Image width 240 mm.
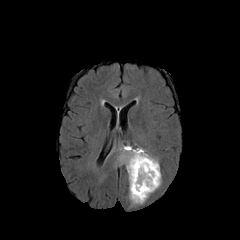
FLAIR magnetic resonance.
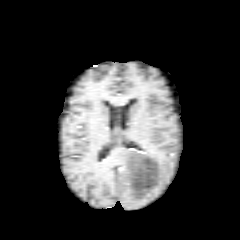
T1-weighted magnetic resonance of the same slice.
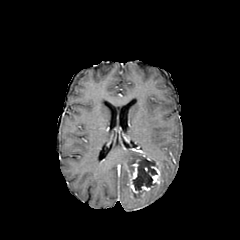
Post-contrast T1-weighted MR of the same slice.
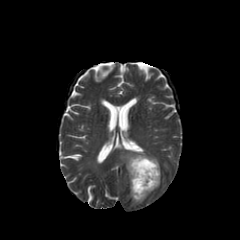
T2-weighted MR.
3 edema regions are located at <bbox>139, 148, 160, 172</bbox>, <bbox>128, 175, 161, 204</bbox>, <bbox>118, 144, 137, 190</bbox>. 2 enhancing tumor regions appear at <bbox>151, 166, 160, 184</bbox>, <bbox>130, 159, 153, 198</bbox>. 2 non-enhancing tumor core regions appear at <bbox>126, 153, 156, 191</bbox>, <bbox>130, 190, 140, 199</bbox>.